Computed tomography. Slice 33 of 49. 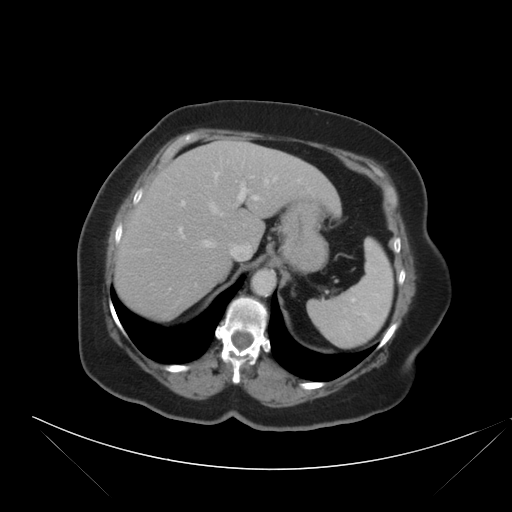

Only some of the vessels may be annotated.
12 hepatic vessel regions appear at 213,172,219,181; 252,195,260,200; 238,183,247,201; 297,179,300,182; 250,176,253,178; 209,203,222,215; 265,179,268,184; 181,201,185,205; 203,240,214,247; 231,250,232,254; 178,227,184,237; 308,188,310,190.